Slice 117/155; Image width 240 mm; 240x240
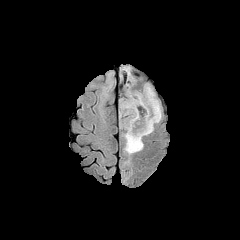
FLAIR MR.
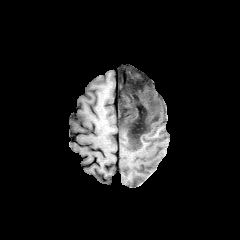
T1-weighted MR image of the same slice.
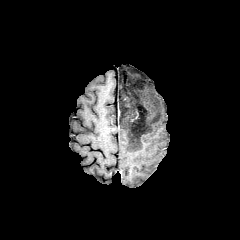
Same slice, post-contrast T1-weighted MRI.
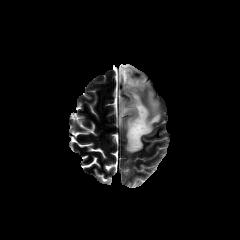
Same slice, T2-weighted MR image.
edema:
  - box(124, 86, 132, 99)
  - box(119, 66, 162, 163)
non-enhancing_tumor_core:
  - box(119, 80, 156, 143)